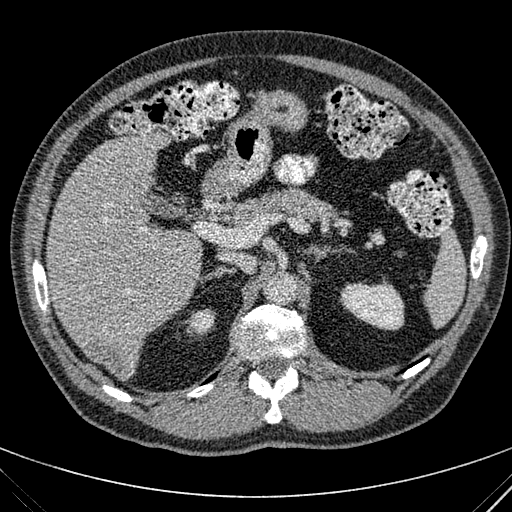

Abdomen | CT scan slice
{"hepatic_lesion": ["(left=82, top=334, right=134, bottom=377)"], "kidney": ["(left=341, top=283, right=403, bottom=329)", "(left=189, top=309, right=214, bottom=332)"], "liver": ["(left=46, top=133, right=199, bottom=377)", "(left=97, top=361, right=115, bottom=374)"]}